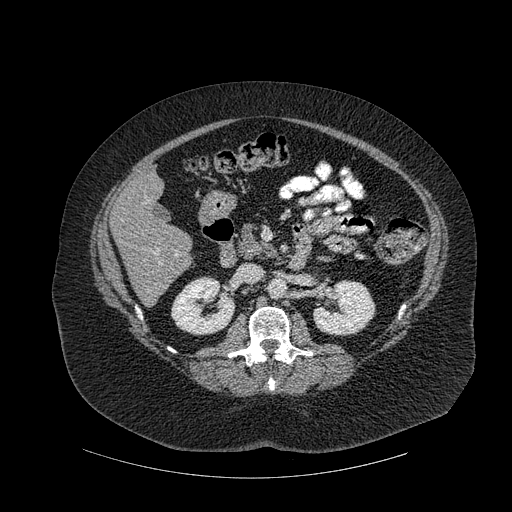
CT
<segmentation>
  <liver>rect(110, 173, 192, 301)</liver>
  <bone>rect(228, 307, 312, 365); rect(268, 378, 274, 389)</bone>
  <kidney>rect(172, 277, 234, 333); rect(313, 281, 374, 334)</kidney>
</segmentation>